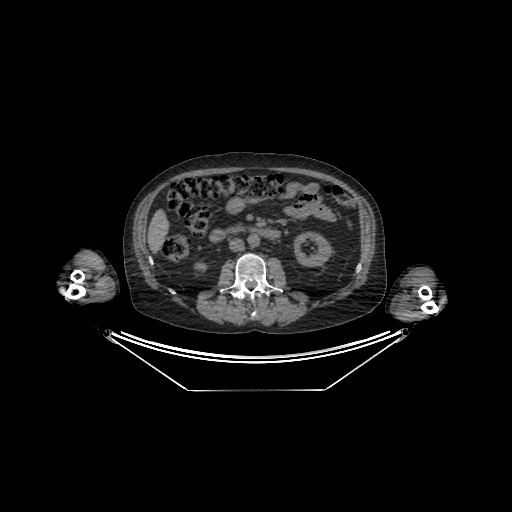 Liver; Image size 512x512; Computed tomography
<segmentation>
  <liver>left=148, top=210, right=168, bottom=252</liver>
  <kidney>left=293, top=231, right=334, bottom=266; left=194, top=261, right=208, bottom=272</kidney>
</segmentation>